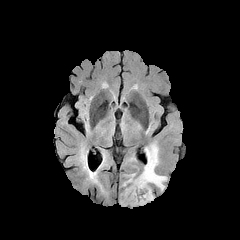
FLAIR MRI.
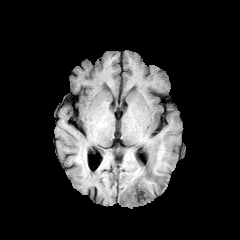
Same slice, T1-weighted magnetic resonance.
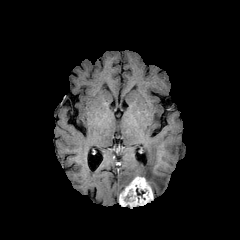
Post-contrast T1-weighted MR.
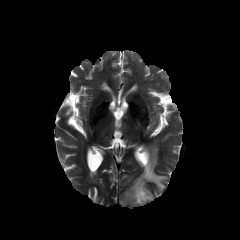
T2-weighted magnetic resonance.
240x240; Head
The enhancing tumor appears at x1=119 y1=177 x2=153 y2=207. 2 edema regions are located at x1=122 y1=174 x2=135 y2=185, x1=139 y1=141 x2=167 y2=191.